Slice index 68, CT scan slice
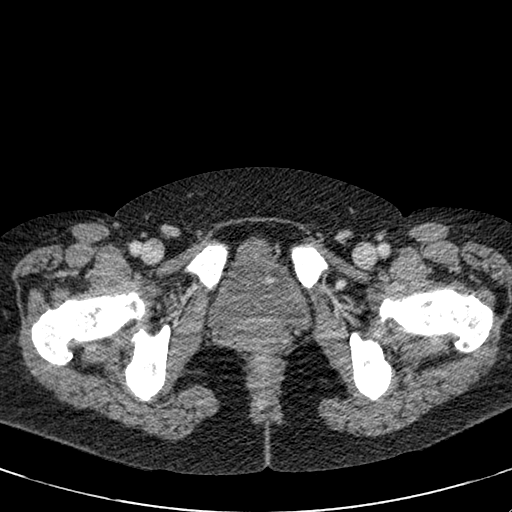
The urinary bladder is bounded by {"x1": 206, "y1": 237, "x2": 313, "y2": 336}.